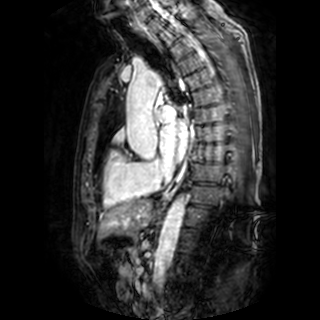
MR
<segmentation>
  <left_atrium>[160,121,187,163]</left_atrium>
</segmentation>